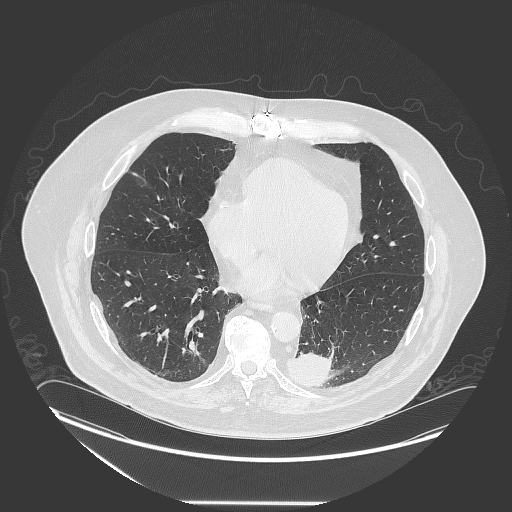

Chest; Computed tomography

lung tumor: x1=287, y1=350, x2=351, y2=388